512x512 px | CT 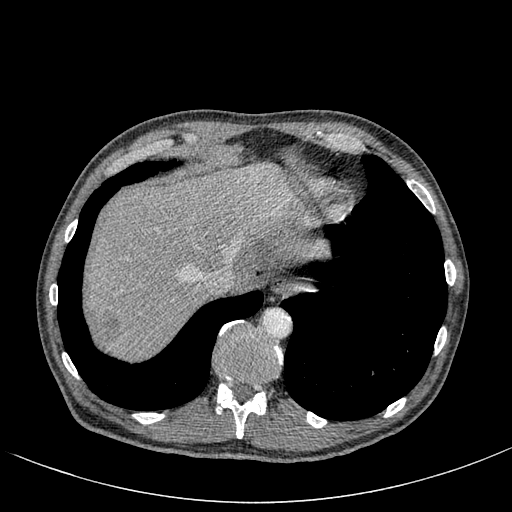

The liver lies within (87,164,329,357). 2 liver lesion regions are bounded by (281,202,301,223), (87,310,120,347).